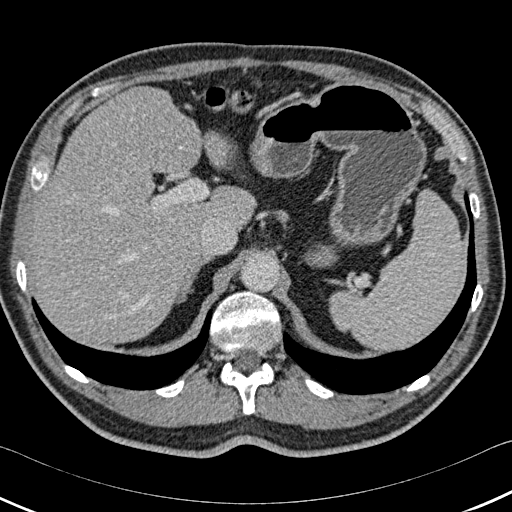 CT. 512x512 px.
10 bone regions appear at 305:379:333:398, 469:193:479:218, 64:366:88:382, 221:363:273:414, 210:292:279:352, 407:375:429:391, 31:165:47:190, 16:261:26:290, 156:380:183:397, 471:284:482:311. 2 lung regions are located at 283:191:476:394, 32:297:214:390. 2 liver regions appear at 205:135:225:164, 34:86:256:344.